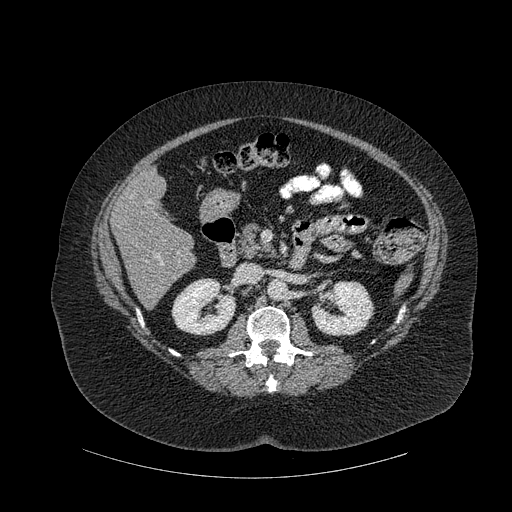 CT

- kidney: (x1=312, y1=282, x2=372, y2=334), (x1=172, y1=279, x2=235, y2=334)
- bone: (x1=137, y1=310, x2=143, y2=326), (x1=397, y1=307, x2=404, y2=321), (x1=229, y1=306, x2=311, y2=366), (x1=266, y1=375, x2=276, y2=391)
- liver: (x1=111, y1=172, x2=196, y2=304)